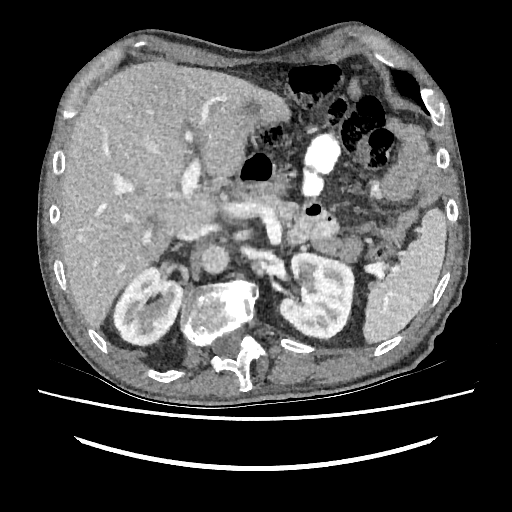
Liver, CT

Findings:
• liver lesion: x1=242, y1=99, x2=261, y2=118; x1=146, y1=216, x2=161, y2=231
• kidney: x1=274, y1=265, x2=285, y2=278; x1=114, y1=268, x2=182, y2=344; x1=280, y1=253, x2=353, y2=337
• liver: x1=61, y1=62, x2=289, y2=327